Lower abdomen; Slice 82 of 871; Computed tomography 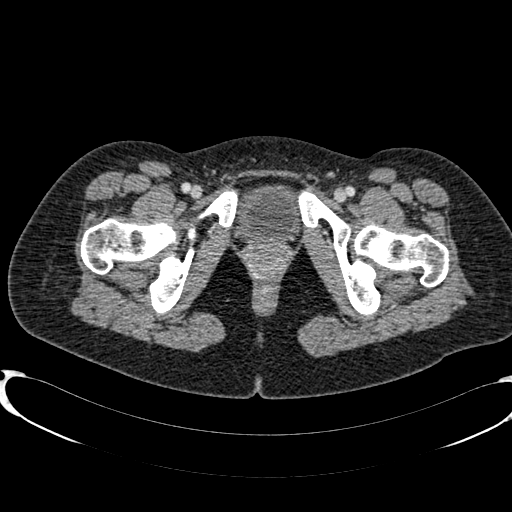 Urinary bladder = bbox=[234, 183, 304, 243].